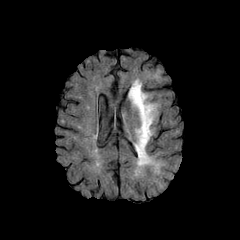
FLAIR MRI.
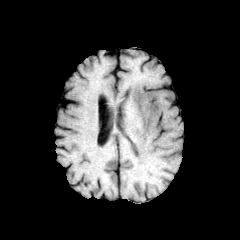
T1-weighted MRI.
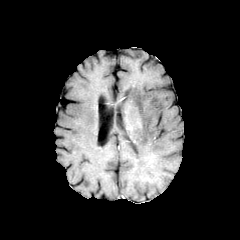
Post-contrast T1-weighted MR of the same slice.
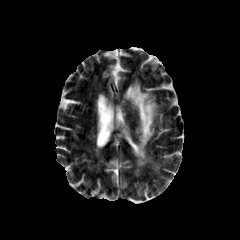
T2-weighted magnetic resonance.
Image size 240x240; Head
<segmentation>
  <edema>box(128, 80, 159, 166)</edema>
</segmentation>